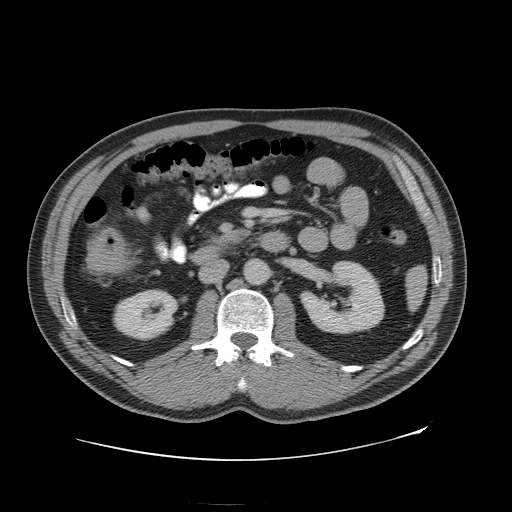 CT scan slice

The colon tumor is bounded by [x1=86, y1=227, x2=126, y2=270].